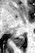
Magnetic resonance; Medial temporal lobe; 35x53
* posterior hippocampus: (x1=13, y1=35, x2=25, y2=46)